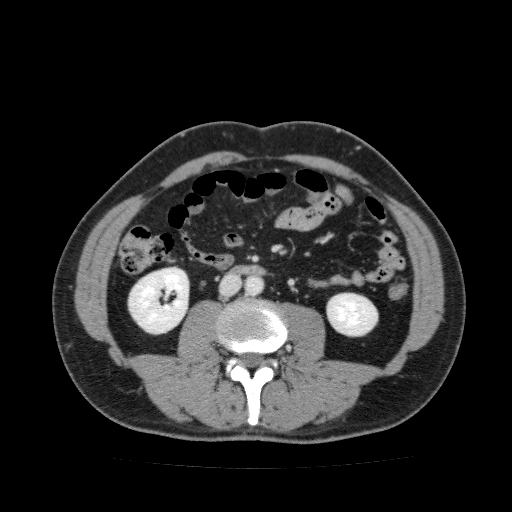
CT image. Abdomen. 512x512.
Kidney: bounding box rect(128, 267, 188, 333); rect(327, 293, 377, 335).